FLAIR MR image.
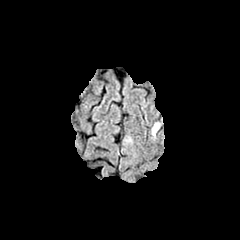
T1-weighted magnetic resonance.
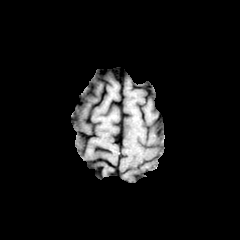
Post-contrast T1-weighted magnetic resonance.
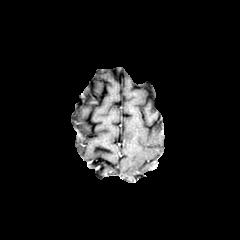
T2-weighted MRI.
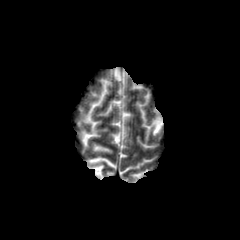
Brain
Edema at x1=150, y1=119, x2=161, y2=137.